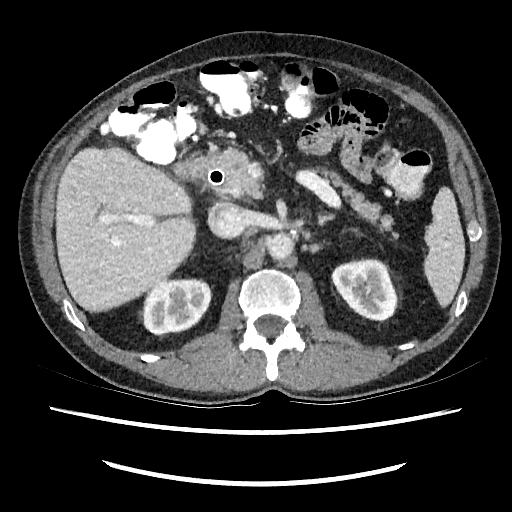
512x512 px; CT slice

2 kidney regions are located at bbox=[333, 261, 396, 319]; bbox=[144, 280, 210, 333]. The liver lies within bbox=[56, 149, 195, 310].